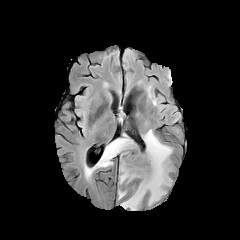
FLAIR magnetic resonance.
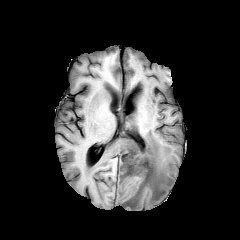
T1-weighted MR image.
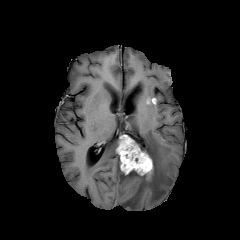
Post-contrast T1-weighted magnetic resonance.
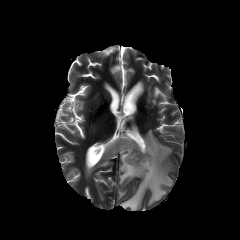
T2-weighted MRI.
Brain
Edema: bounding box (120,129,172,210), (119,171,141,184), (95,138,119,168), (147,86,156,104).
Non-enhancing tumor core: bounding box (136,144,145,161), (142,153,159,196), (124,170,138,175).
Enhancing tumor: bounding box (116,135,153,177).